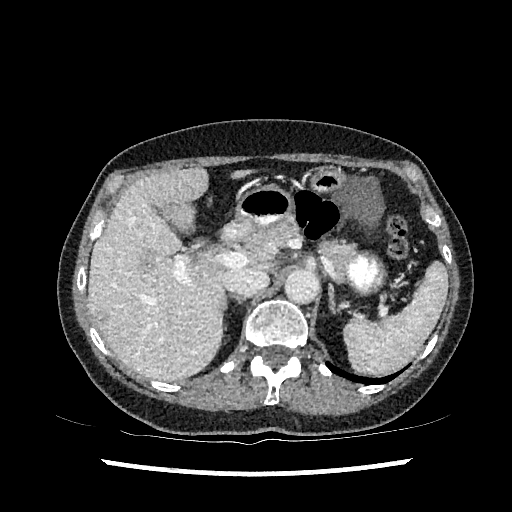 CT scan slice

Focal liver lesion = left=94, top=310, right=107, bottom=324; left=140, top=250, right=154, bottom=272.
Liver = left=232, top=170, right=246, bottom=177; left=88, top=166, right=223, bottom=380.